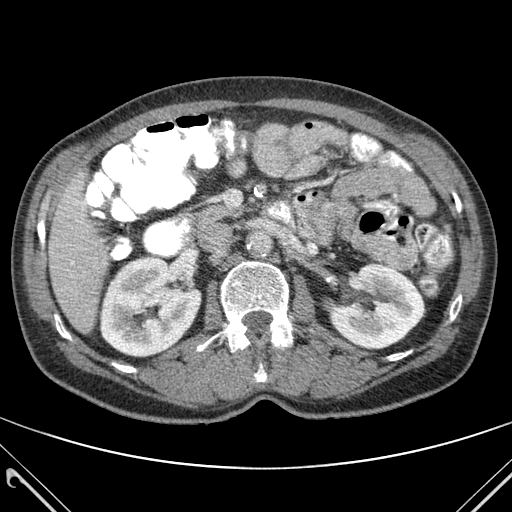

CT slice

Kidney: rect(331, 265, 423, 347); rect(101, 258, 200, 355).
Bone: rect(54, 315, 70, 339); rect(38, 220, 44, 242); rect(388, 351, 411, 360); rect(450, 295, 461, 320); rect(112, 363, 135, 372); rect(221, 262, 292, 351); rect(255, 366, 266, 381); rect(197, 335, 217, 350).
Liver: rect(49, 178, 108, 327).